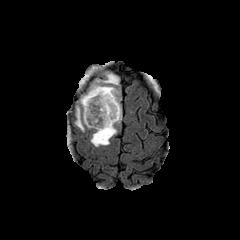
FLAIR MR.
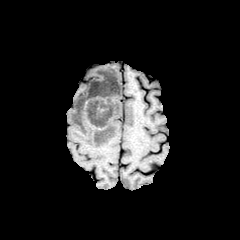
T1-weighted MR of the same slice.
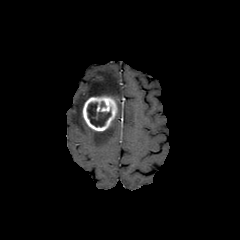
Post-contrast T1-weighted magnetic resonance of the same slice.
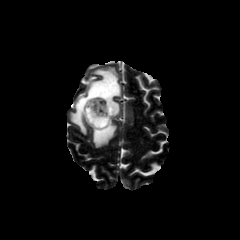
T2-weighted MRI.
Brain
<segmentation>
  <non-enhancing_tumor_core>[87,103,110,126]</non-enhancing_tumor_core>
  <edema>[71,67,120,134], [90,102,121,147]</edema>
  <enhancing_tumor>[82,95,118,131]</enhancing_tumor>
</segmentation>